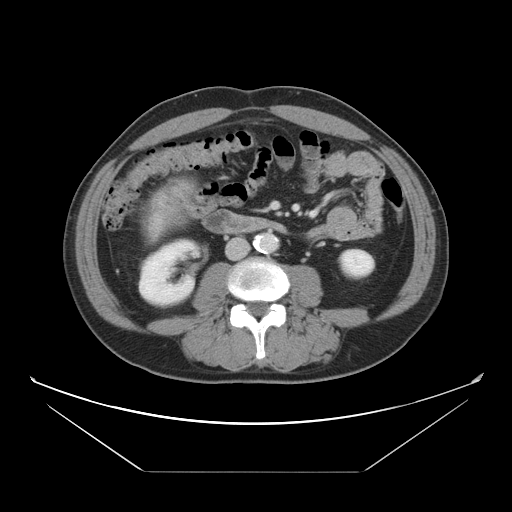
CT.
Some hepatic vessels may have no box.
Annotated regions:
• liver tumor: 149, 181, 187, 237